Slice 49/155
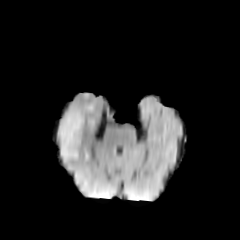
FLAIR MR image.
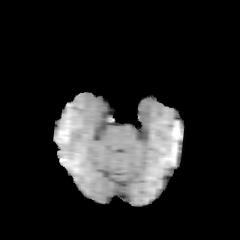
T1-weighted MR of the same slice.
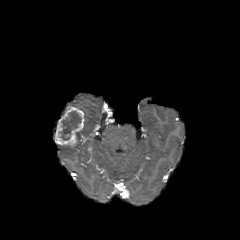
Post-contrast T1-weighted MR image.
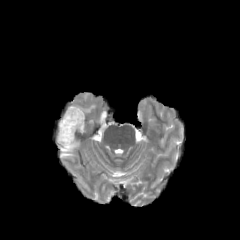
T2-weighted MR.
* edema: [x1=70, y1=105, x2=94, y2=113], [x1=61, y1=150, x2=77, y2=160]
* enhancing tumor: [x1=54, y1=106, x2=84, y2=146]
* non-enhancing tumor core: [x1=59, y1=110, x2=81, y2=140]